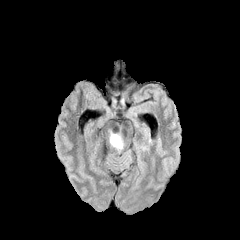
FLAIR MR image.
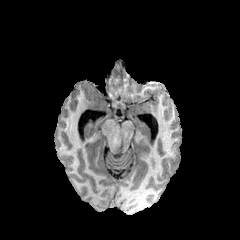
T1-weighted MRI.
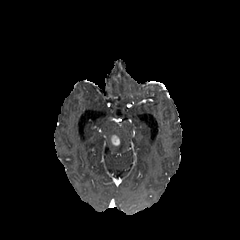
Post-contrast T1-weighted MR image.
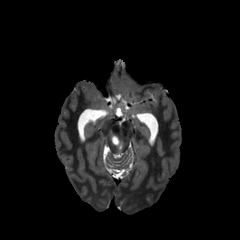
Same slice, T2-weighted MR image.
240x240 px, Brain
The enhancing tumor is at 110, 135, 120, 145. The edema is located at 109, 131, 123, 149.